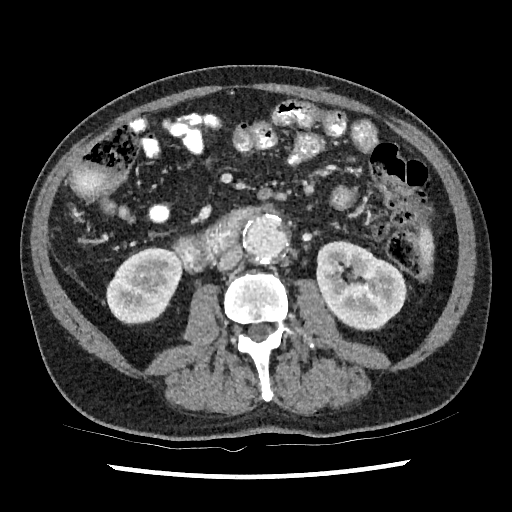

CT scan slice; Abdomen

- kidney: x1=317, y1=242, x2=405, y2=329; x1=107, y1=248, x2=181, y2=322